Slice 118 of 466. Computed tomography. Field of view 344x344 mm. Image size 512x512.
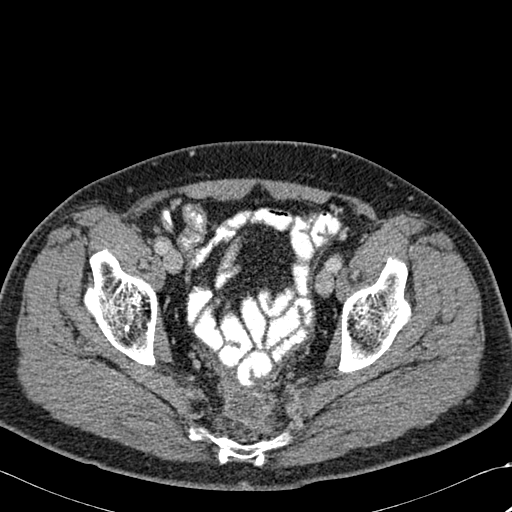 Bone = (190, 429, 284, 464), (85, 248, 156, 364), (339, 258, 410, 372).